CT

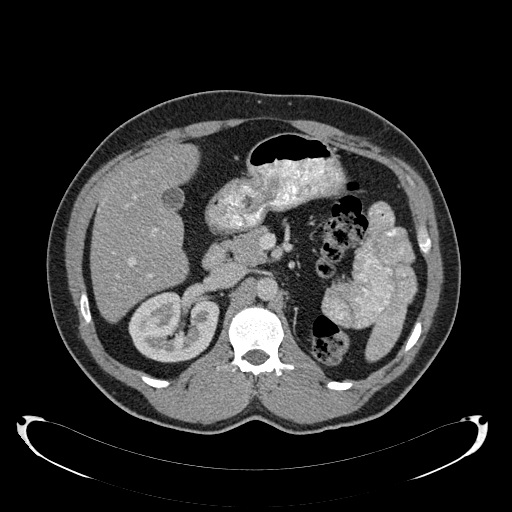
The kidney is located at 129,290,218,361. The liver is bounded by 90,144,196,320.